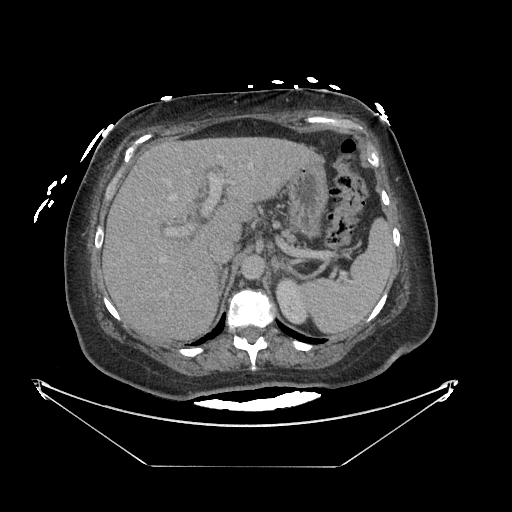
Abdomen | CT

* pancreas: (286,227,295,240)